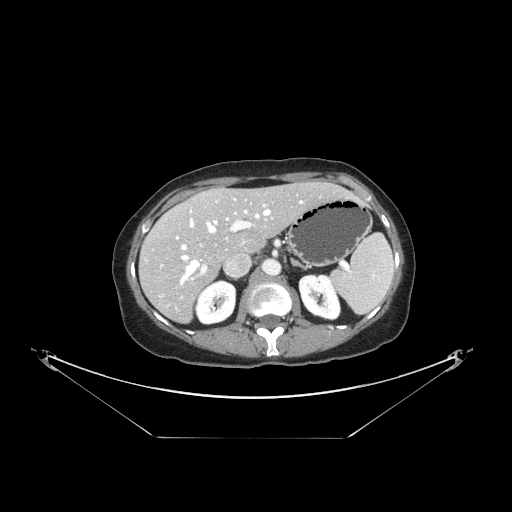 CT scan slice
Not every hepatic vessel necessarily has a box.
Findings:
• hepatic vessel: [x1=182, y1=245, x2=185, y2=248], [x1=214, y1=221, x2=216, y2=223], [x1=190, y1=220, x2=192, y2=225], [x1=256, y1=215, x2=258, y2=217], [x1=202, y1=267, x2=205, y2=271], [x1=265, y1=210, x2=268, y2=214], [x1=208, y1=223, x2=214, y2=231], [x1=233, y1=222, x2=247, y2=229]